Slice index 82, CT scan slice

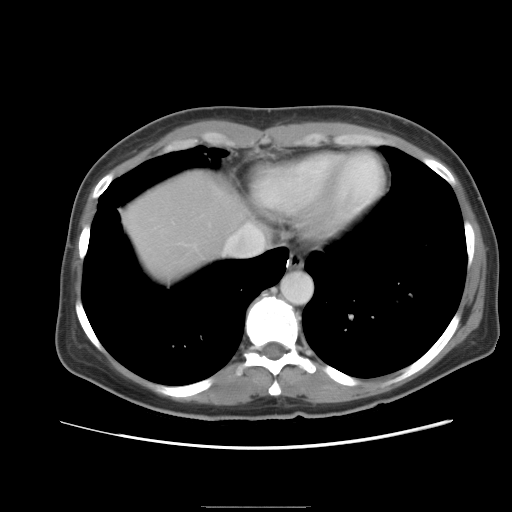
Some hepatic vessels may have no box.
- hepatic vessel: bbox(223, 222, 264, 256)